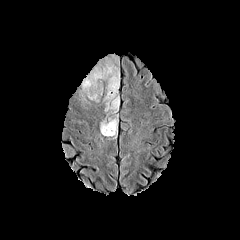
FLAIR MR image.
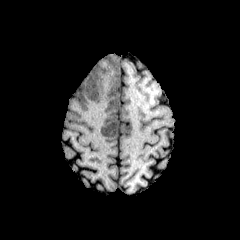
Same slice, T1-weighted MR image.
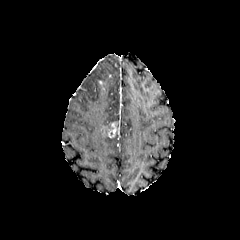
Post-contrast T1-weighted magnetic resonance of the same slice.
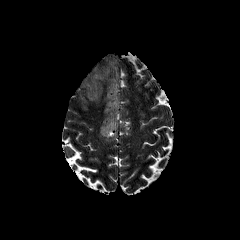
T2-weighted MRI.
240x240 px
enhancing tumor: [107,121,117,137] | edema: [105,69,119,112], [82,64,112,91] | non-enhancing tumor core: [104,123,113,134]